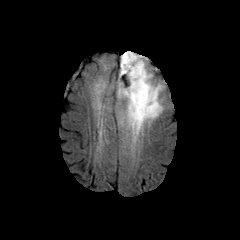
FLAIR MRI.
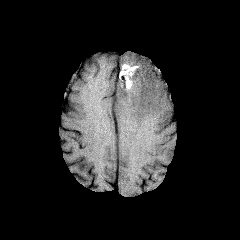
T1-weighted MR image.
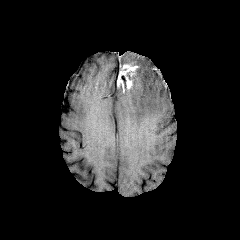
Post-contrast T1-weighted magnetic resonance.
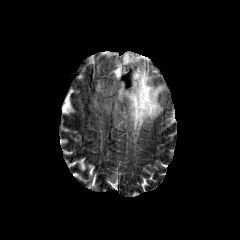
T2-weighted magnetic resonance.
Brain
Segmented structures:
• non-enhancing tumor core: <bbox>117, 73, 133, 93</bbox>, <bbox>120, 54, 137, 65</bbox>
• enhancing tumor: <bbox>117, 63, 137, 91</bbox>
• edema: <bbox>117, 51, 165, 143</bbox>